240x240 px | Field of view 240 mm wide, 1.00 mm slice spacing
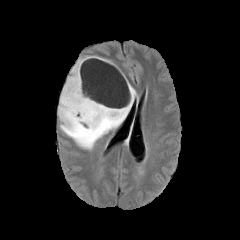
FLAIR MR.
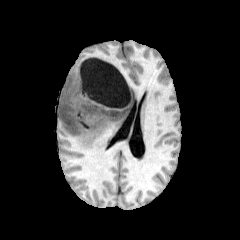
Same slice, T1-weighted MR.
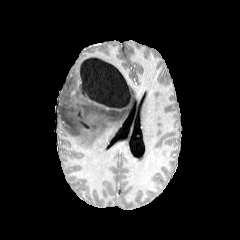
Post-contrast T1-weighted MR of the same slice.
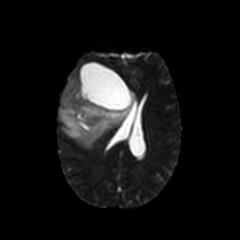
T2-weighted MRI.
non-enhancing tumor core: [x1=60, y1=108, x2=86, y2=133], [x1=81, y1=78, x2=131, y2=119] | edema: [x1=57, y1=56, x2=137, y2=149]